Field of view 700x700 mm, Slice index 612, Image size 512x512, Brain, CT scan slice

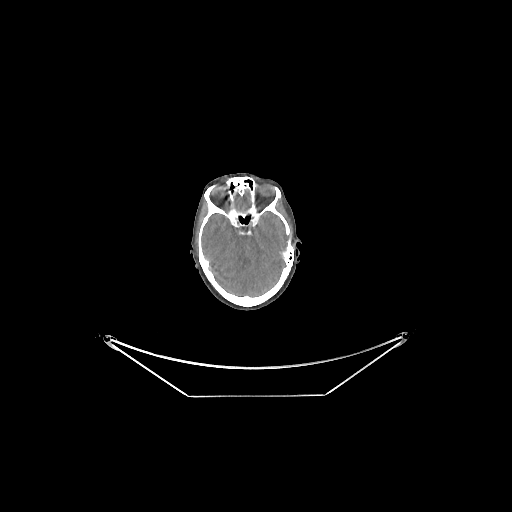 <segmentation>
  <brain>[201, 211, 289, 296], [233, 190, 251, 211]</brain>
</segmentation>